FLAIR MR.
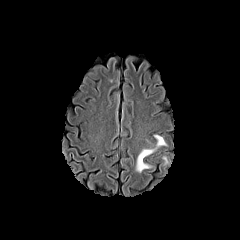
T1-weighted MR image.
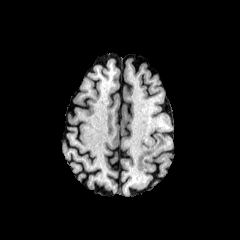
Post-contrast T1-weighted MR.
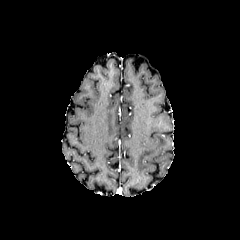
T2-weighted magnetic resonance.
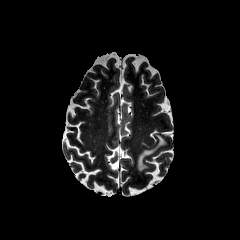
Image size 240x240
Edema — 135,135,166,172.